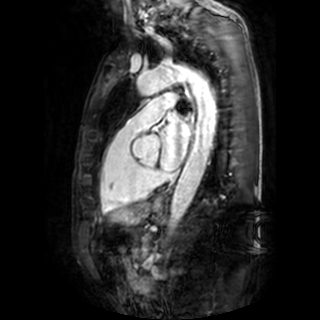

MRI slice | Heart

The left atrium is at (x1=160, y1=113, x2=189, y2=170).